Slice 416/466; CT slice

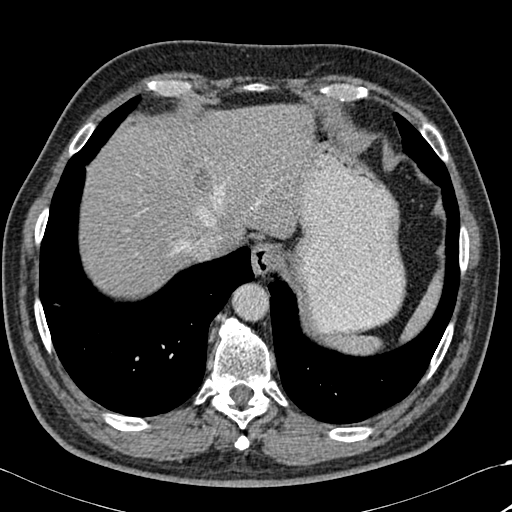 {"liver": [{"x1": 81, "y1": 105, "x2": 310, "y2": 296}], "bone": [{"x1": 105, "y1": 414, "x2": 147, "y2": 430}, {"x1": 148, "y1": 81, "x2": 182, "y2": 93}, {"x1": 235, "y1": 436, "x2": 248, "y2": 449}, {"x1": 459, "y1": 228, "x2": 468, "y2": 270}, {"x1": 421, "y1": 124, "x2": 447, "y2": 160}, {"x1": 196, "y1": 318, "x2": 286, "y2": 428}, {"x1": 429, "y1": 325, "x2": 452, "y2": 375}, {"x1": 329, "y1": 427, "x2": 370, "y2": 441}, {"x1": 345, "y1": 86, "x2": 366, "y2": 97}, {"x1": 69, "y1": 123, "x2": 93, "y2": 153}, {"x1": 35, "y1": 209, "x2": 48, "y2": 242}, {"x1": 35, "y1": 301, "x2": 50, "y2": 350}], "lung": [{"x1": 39, "y1": 96, "x2": 253, "y2": 416}, {"x1": 268, "y1": 112, "x2": 459, "y2": 423}], "liver_lesion": [{"x1": 193, "y1": 170, "x2": 212, "y2": 192}, {"x1": 180, "y1": 158, "x2": 194, "y2": 168}]}